CT image; Slice 47 of 174
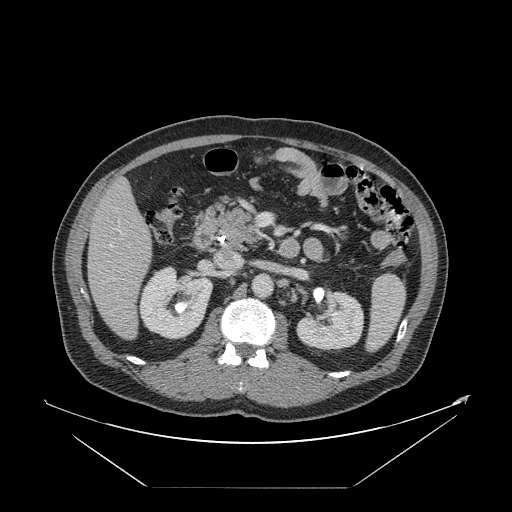 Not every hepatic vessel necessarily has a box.
2 hepatic vessel regions appear at (110, 244, 112, 246), (113, 226, 122, 234).